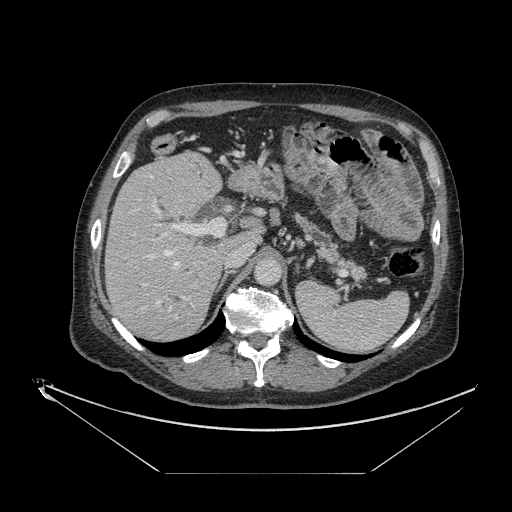
CT slice
pancreas: (293,211,367,284)